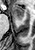

MRI. 35x50 px. Hippocampus.
<segmentation>
  <anterior_hippocampus>12, 6, 24, 19</anterior_hippocampus>
</segmentation>